Image width 240 mm
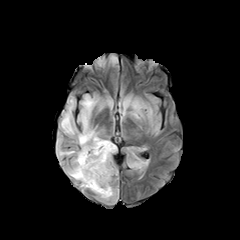
FLAIR magnetic resonance.
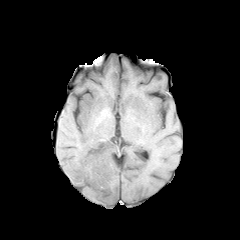
Same slice, T1-weighted magnetic resonance.
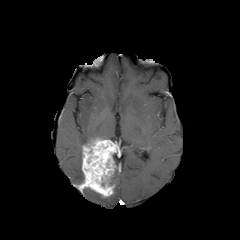
Post-contrast T1-weighted MR.
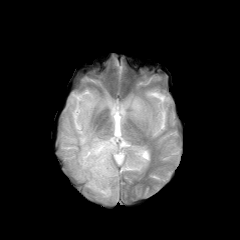
T2-weighted MR image.
The non-enhancing tumor core lies within x1=108, y1=166, x2=118, y2=194. The enhancing tumor is located at x1=82, y1=138, x2=117, y2=197. 3 edema regions are located at x1=57, y1=94, x2=107, y2=183; x1=109, y1=188, x2=118, y2=200; x1=119, y1=97, x2=144, y2=119.